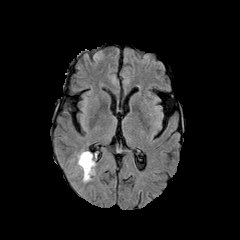
FLAIR MR.
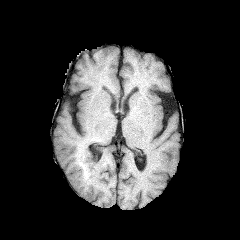
Same slice, T1-weighted MR.
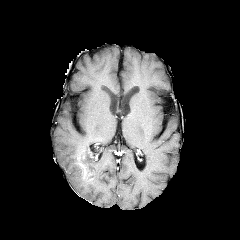
Same slice, post-contrast T1-weighted MRI.
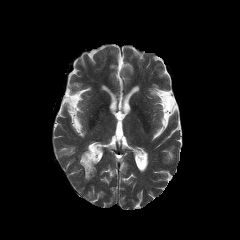
Same slice, T2-weighted magnetic resonance.
enhancing_tumor:
  - (left=78, top=153, right=90, bottom=178)
edema:
  - (left=88, top=161, right=96, bottom=175)
  - (left=75, top=163, right=84, bottom=177)
non-enhancing_tumor_core:
  - (left=82, top=152, right=96, bottom=165)